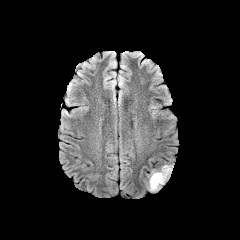
FLAIR MR image.
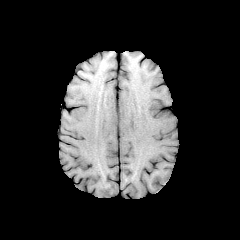
Same slice, T1-weighted magnetic resonance.
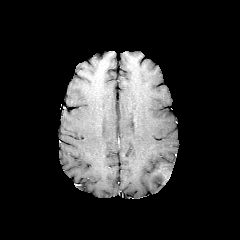
Post-contrast T1-weighted magnetic resonance.
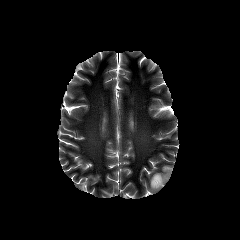
Same slice, T2-weighted magnetic resonance.
edema:
  - x1=148 y1=165 x2=172 y2=191